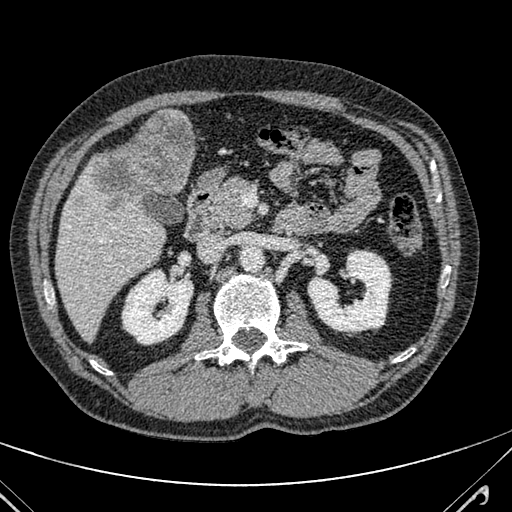 CT scan slice

Hepatic lesion at <bbox>87, 110, 194, 208</bbox>, <bbox>73, 196, 85, 207</bbox>.
Liver at <bbox>56, 158, 165, 344</bbox>, <bbox>172, 160, 192, 193</bbox>.